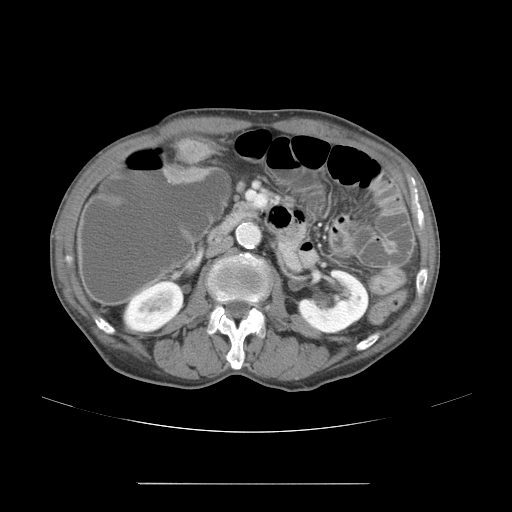

CT slice, 512x512 px
2 colon tumor regions are located at region(164, 165, 207, 184); region(177, 140, 209, 162).